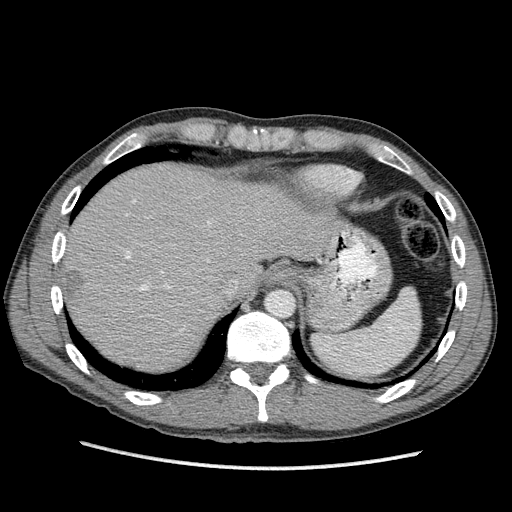

CT
hepatic_lesion:
  - 62, 270, 85, 297
liver:
  - 61, 162, 341, 373